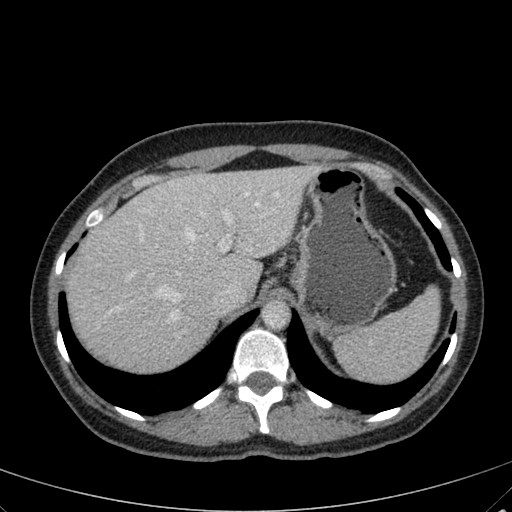
Abdomen, CT slice
Liver at l=66, t=164, r=323, b=371.